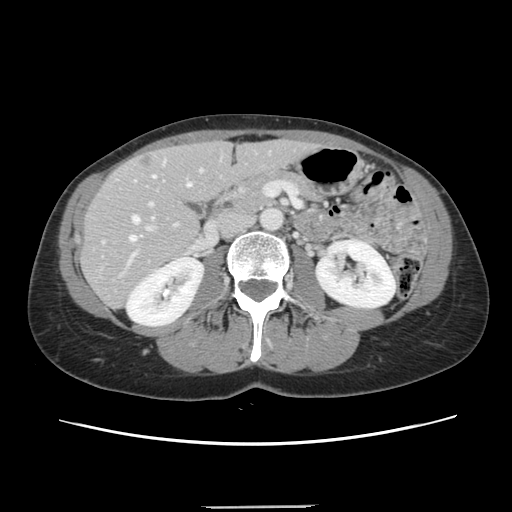

Abdomen | Computed tomography
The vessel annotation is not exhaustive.
hepatic vessel: x1=129 y1=236 x2=136 y2=240, x1=149 y1=202 x2=152 y2=205, x1=134 y1=179 x2=135 y2=181, x1=199 y1=168 x2=202 y2=170, x1=127 y1=252 x2=136 y2=264, x1=146 y1=227 x2=152 y2=229, x1=174 y1=223 x2=177 y2=225, x1=132 y1=215 x2=139 y2=222, x1=164 y1=160 x2=165 y2=162, x1=152 y1=175 x2=155 y2=177, x1=186 y1=182 x2=190 y2=185 | liver tumor: x1=141 y1=157 x2=150 y2=165